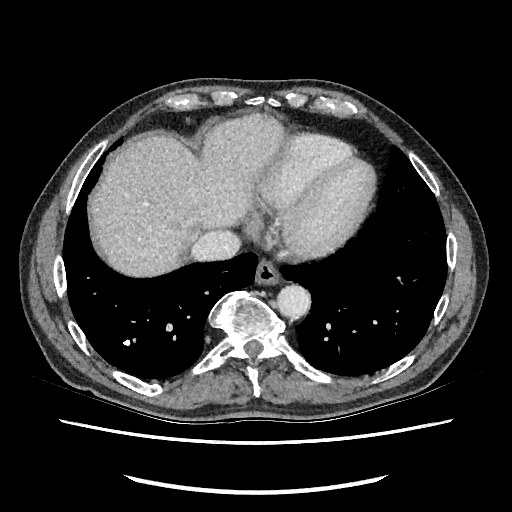

CT. 512x512 px.
Liver: (93,115,282,275).